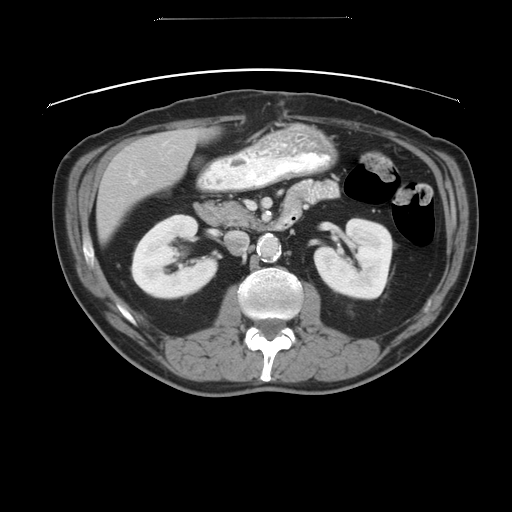
CT, Abdomen

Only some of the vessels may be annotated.
hepatic_vessel:
  - 121:198:122:199
  - 163:143:164:144
  - 140:170:144:175
  - 132:179:137:184